Slice index 15; Hippocampus; 36x50 px; MRI
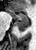 {
  "posterior_hippocampus": [
    "box(15, 23, 28, 32)"
  ],
  "anterior_hippocampus": [
    "box(9, 9, 28, 22)"
  ]
}